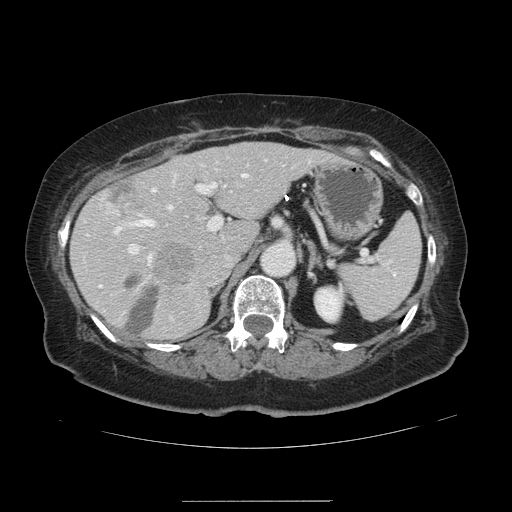 CT slice

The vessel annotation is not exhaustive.
<segmentation>
  <liver_tumor>rect(127, 287, 159, 334); rect(156, 242, 194, 285); rect(103, 176, 140, 215); rect(127, 276, 138, 287)</liver_tumor>
  <hepatic_vessel>rect(207, 215, 221, 229); rect(131, 219, 153, 225); rect(196, 181, 215, 193); rect(128, 244, 137, 253); rect(242, 173, 246, 176); rect(167, 205, 171, 208); rect(147, 255, 151, 261); rect(152, 188, 154, 190); rect(114, 226, 121, 232)</hepatic_vessel>
</segmentation>